Image size 512x512, Slice index 44, CT scan slice, Liver

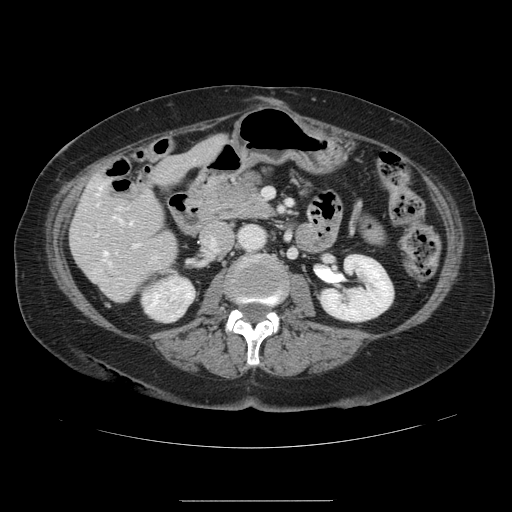
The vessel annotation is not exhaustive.
{
  "hepatic_vessel": [
    "[x1=108, y1=262, x2=110, y2=265]",
    "[x1=103, y1=251, x2=107, y2=254]",
    "[x1=96, y1=180, x2=107, y2=194]",
    "[x1=96, y1=233, x2=97, y2=235]",
    "[x1=117, y1=206, x2=122, y2=210]",
    "[x1=128, y1=221, x2=131, y2=224]",
    "[x1=114, y1=215, x2=121, y2=222]",
    "[x1=133, y1=243, x2=137, y2=246]"
  ]
}